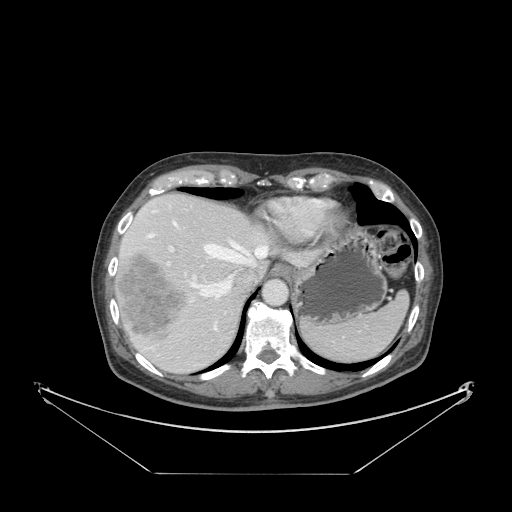
CT slice
<segmentation>
  <spleen>{"x1": 302, "y1": 291, "x2": 409, "y2": 363}</spleen>
</segmentation>